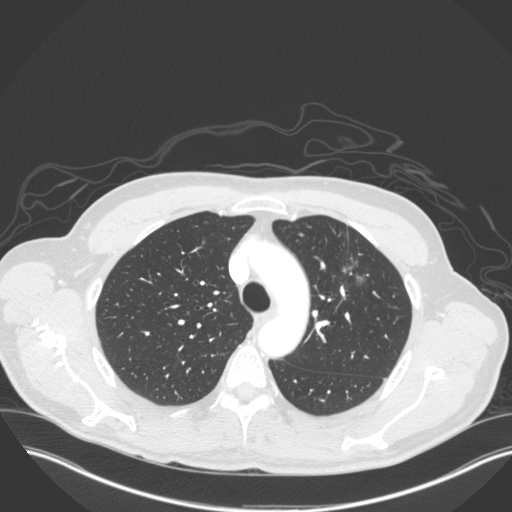
CT; 512x512
Lung tumor: box=[339, 257, 368, 285].